Head.
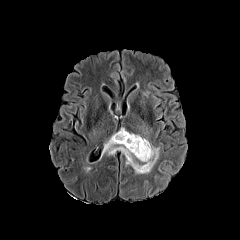
FLAIR magnetic resonance.
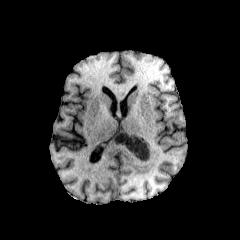
T1-weighted magnetic resonance.
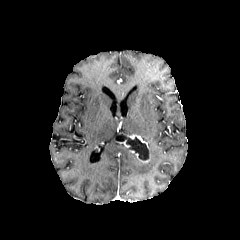
Post-contrast T1-weighted MR of the same slice.
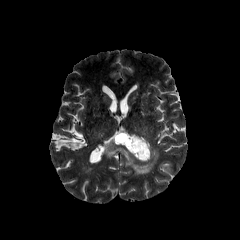
T2-weighted MR.
The enhancing tumor is bounded by [x1=119, y1=132, x2=150, y2=163]. The non-enhancing tumor core is bounded by [x1=114, y1=133, x2=149, y2=161]. The edema appears at [x1=102, y1=137, x2=160, y2=174].